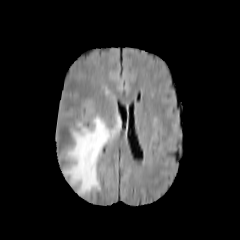
FLAIR MR.
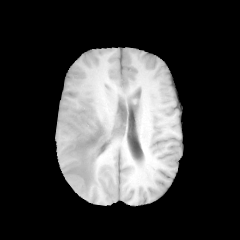
T1-weighted MR image of the same slice.
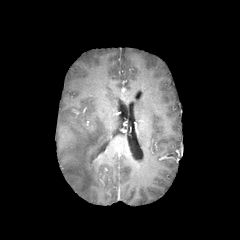
Post-contrast T1-weighted MR image.
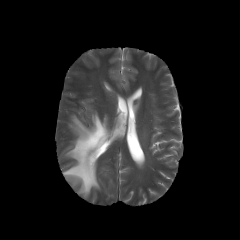
T2-weighted MR of the same slice.
Head
The edema is bounded by [62, 113, 110, 194].